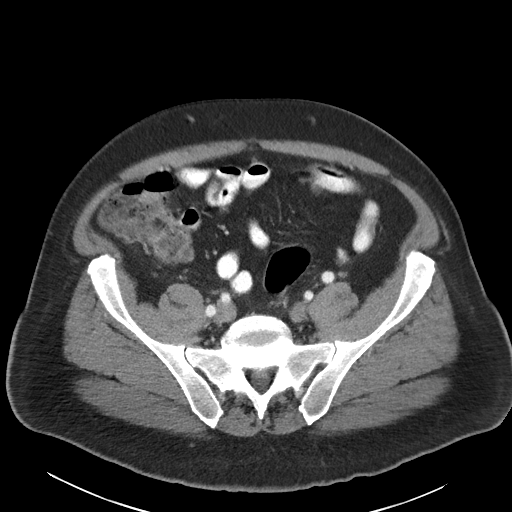

Image size 512x512. CT scan slice. colon tumor: [x1=140, y1=191, x2=158, y2=204]